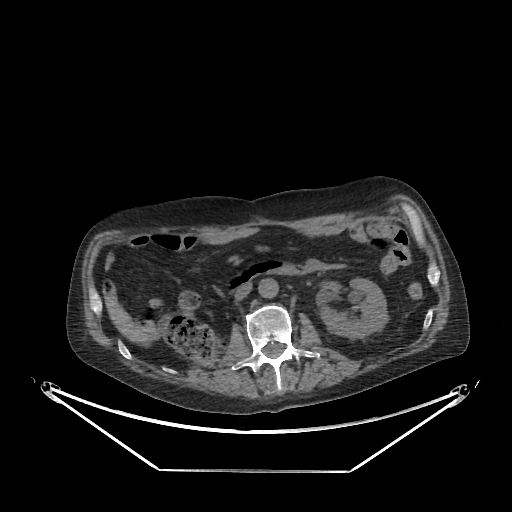 CT scan slice | Abdomen
Annotated regions:
* liver: 104, 295, 156, 341
* kidney: 316, 278, 388, 339